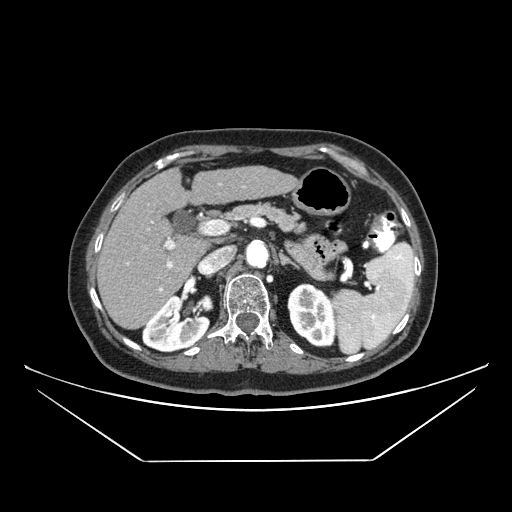
Abdomen, Computed tomography, 512x512

pancreas: bbox=[190, 202, 306, 233]